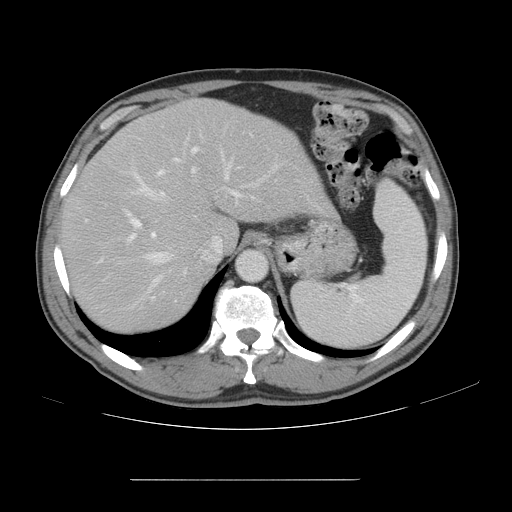
CT slice
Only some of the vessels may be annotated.
{
  "partial": true,
  "hepatic_vessel": {
    "n_total": 17,
    "boxes": [
      "bbox(151, 297, 154, 299)",
      "bbox(192, 147, 198, 152)",
      "bbox(184, 269, 186, 274)",
      "bbox(230, 190, 242, 204)",
      "bbox(125, 210, 140, 227)",
      "bbox(172, 157, 184, 162)",
      "bbox(191, 167, 195, 172)",
      "bbox(151, 233, 155, 237)",
      "bbox(148, 277, 160, 291)",
      "bbox(158, 169, 164, 174)",
      "bbox(224, 163, 230, 179)",
      "bbox(128, 234, 135, 241)",
      "bbox(147, 252, 169, 263)",
      "bbox(127, 171, 164, 199)",
      "bbox(252, 176, 267, 185)"
    ]
  }
}